FLAIR MR.
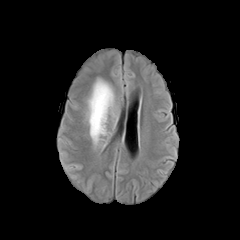
T1-weighted MR image.
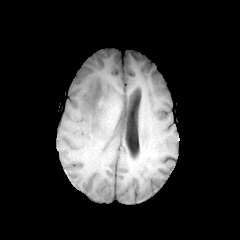
Post-contrast T1-weighted MR image.
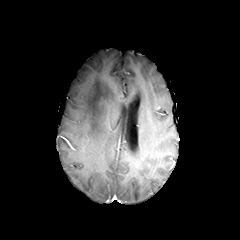
T2-weighted MRI.
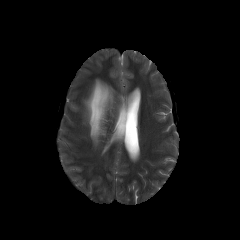
Head
The edema is located at [85,79,113,143].